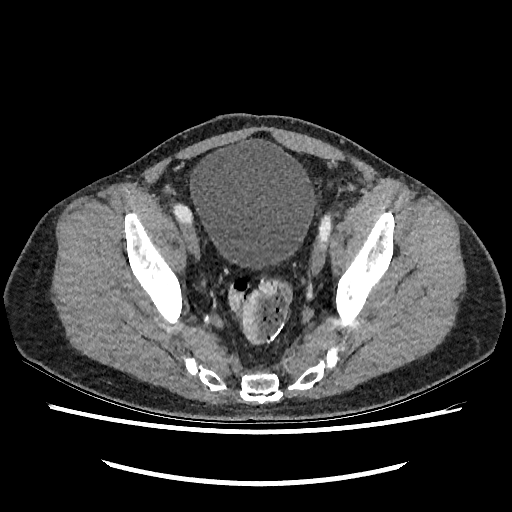 Lower abdomen, CT slice
<segmentation>
  <urinary_bladder>box(189, 137, 314, 269)</urinary_bladder>
</segmentation>